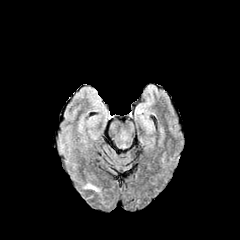
FLAIR MRI.
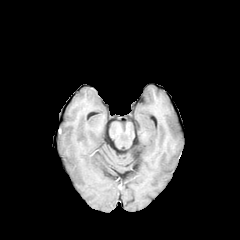
T1-weighted MR image of the same slice.
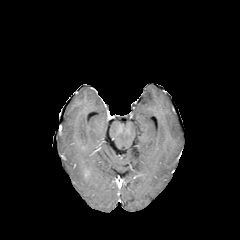
Post-contrast T1-weighted MR image of the same slice.
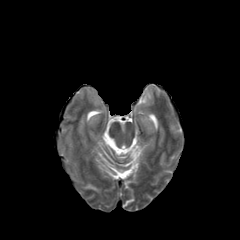
Same slice, T2-weighted MR.
Head
The edema lies within left=83, top=183, right=100, bottom=191.